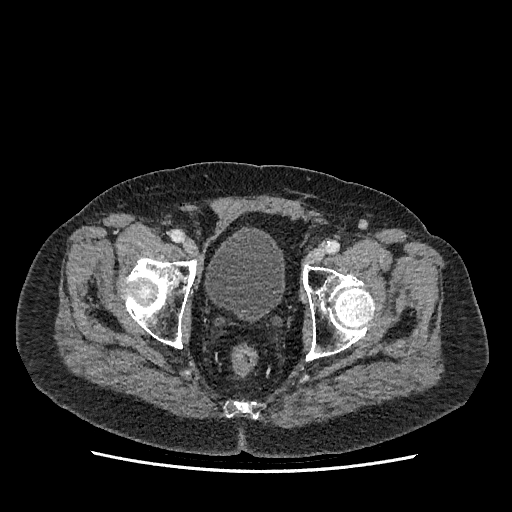

CT scan slice; Pelvis
<segmentation>
  <urinary_bladder>205:231:284:321</urinary_bladder>
</segmentation>